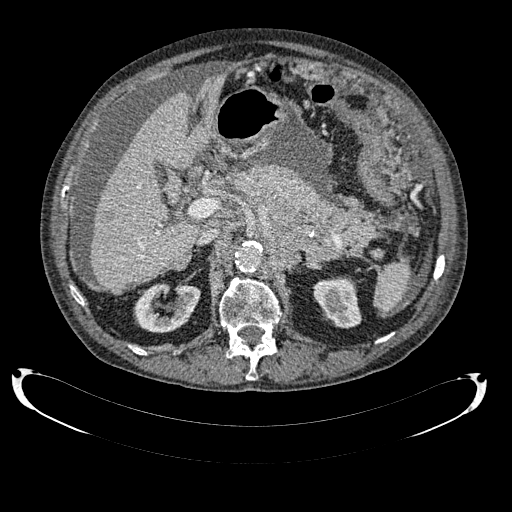

Computed tomography; Liver
2 liver regions appear at l=205, t=76, r=224, b=108; l=91, t=92, r=210, b=292. 2 kidney regions are bounded by l=135, t=284, r=199, b=332; l=314, t=279, r=360, b=327. The hepatic lesion is located at l=105, t=212, r=113, b=223.